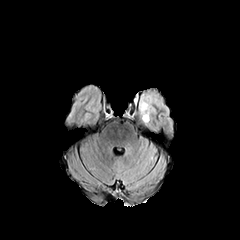
FLAIR MR.
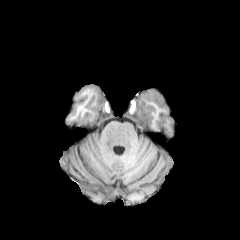
T1-weighted magnetic resonance of the same slice.
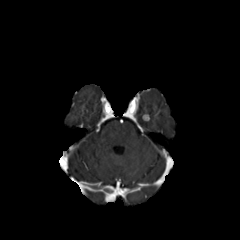
Post-contrast T1-weighted magnetic resonance.
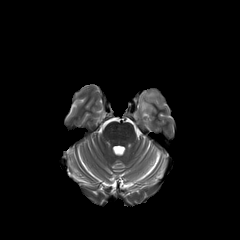
Same slice, T2-weighted MR.
Head
The edema is located at [136, 90, 161, 130].